Field of view 700 mm wide, 2.50 mm slice spacing | Brain | CT slice 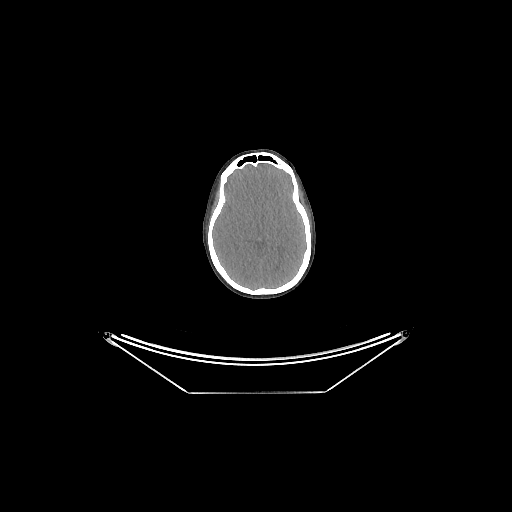
* brain: 212, 164, 306, 289